36x51, Slice 19/29, MRI slice 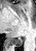

<segmentation>
  <posterior_hippocampus>13, 39, 22, 45</posterior_hippocampus>
</segmentation>